CT, Slice index 274, Field of view 700x700 mm 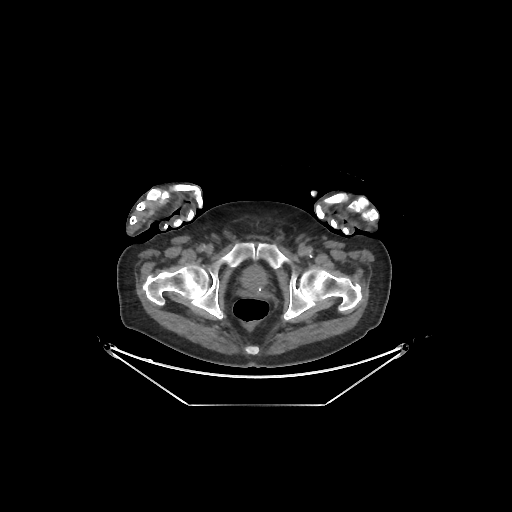
bone:
  - 324, 193, 347, 203
  - 187, 210, 193, 220
  - 362, 209, 377, 220
  - 172, 185, 202, 207
  - 284, 269, 361, 319
  - 348, 197, 368, 211
  - 143, 243, 289, 318
  - 246, 347, 258, 353
  - 136, 189, 169, 210
  - 316, 205, 323, 218
  - 130, 216, 136, 224